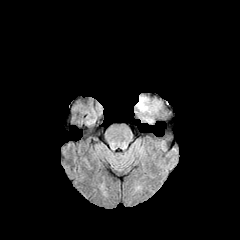
FLAIR MR image.
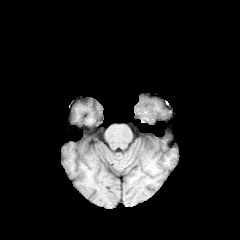
T1-weighted magnetic resonance.
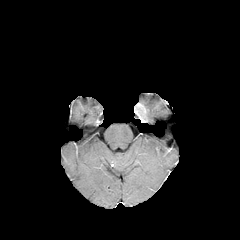
Post-contrast T1-weighted magnetic resonance.
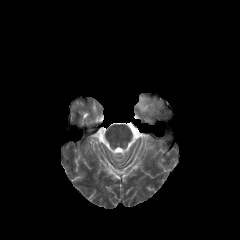
T2-weighted MR image.
Head
Non-enhancing tumor core = <box>137,101,151,121</box>.
Edema = <box>138,95,161,115</box>.